CT image | Slice 660/685
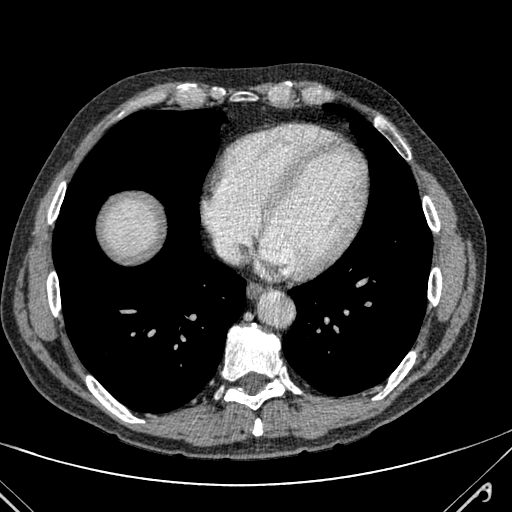
The liver is bounded by x1=107, y1=204, x2=155, y2=254.